Magnetic resonance | Slice 82 of 120 | 320x320 px

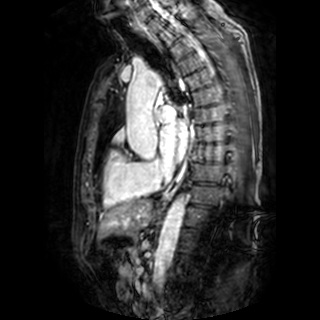 <segmentation>
  <left_atrium>(x1=160, y1=121, x2=187, y2=163)</left_atrium>
</segmentation>